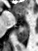 MR image

posterior_hippocampus:
  - <box>16,25,28,42</box>